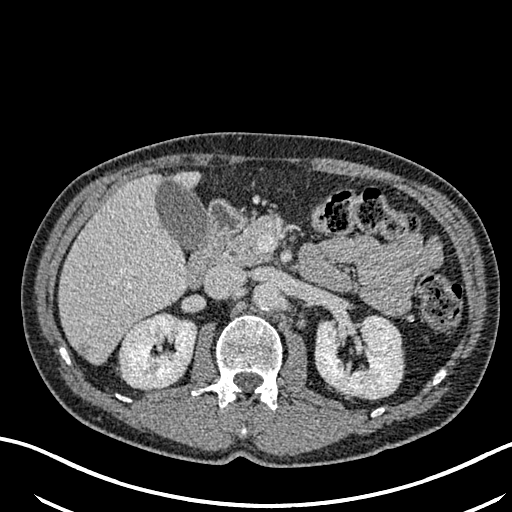

CT
2 liver regions are located at l=177, t=172, r=197, b=188; l=59, t=175, r=186, b=363. 2 kidney regions appear at l=120, t=315, r=195, b=388; l=316, t=316, r=402, b=397. The hepatic lesion lies within l=75, t=343, r=92, b=358.